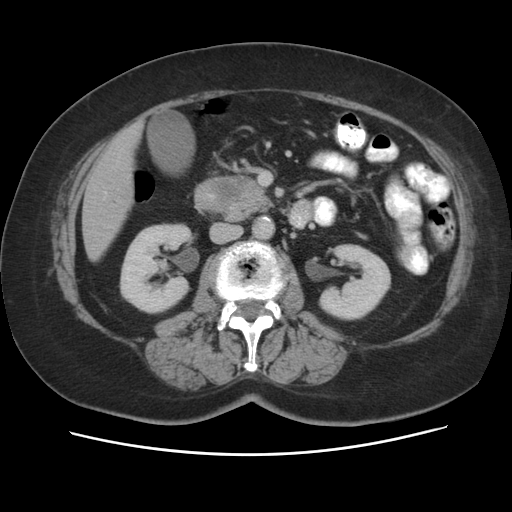

CT. Abdomen. Pancreatic tumor — (217, 178, 252, 207).
Pancreas — (196, 175, 272, 221).